CT scan slice | Chest

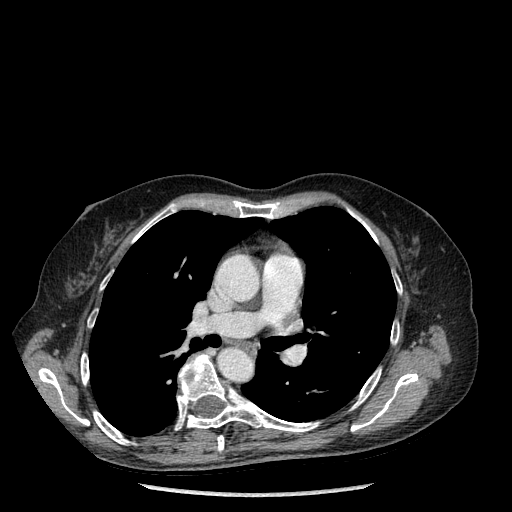
14 bone regions are located at <box>175,354,319,432</box>, <box>231,200,283,218</box>, <box>93,411,135,445</box>, <box>100,273,110,290</box>, <box>393,273,402,294</box>, <box>38,368,89,425</box>, <box>87,311,95,327</box>, <box>351,372,418,431</box>, <box>390,321,399,344</box>, <box>217,435,224,451</box>, <box>351,367,381,409</box>, <box>347,208,378,243</box>, <box>132,204,176,242</box>, <box>81,353,89,385</box>. 2 lung regions are bounded by <box>241,206,396,422</box>, <box>89,210,262,436</box>.